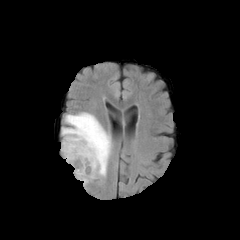
FLAIR MR.
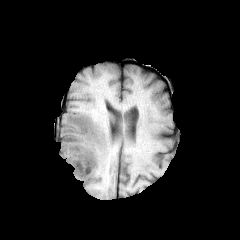
T1-weighted MR image.
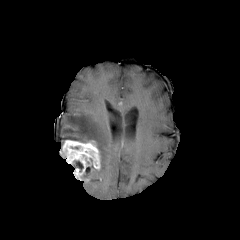
Same slice, post-contrast T1-weighted MR.
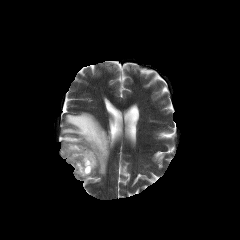
Same slice, T2-weighted MR image.
Head.
Enhancing tumor — [x1=61, y1=139, x2=100, y2=183].
Edema — [x1=62, y1=112, x2=110, y2=175].